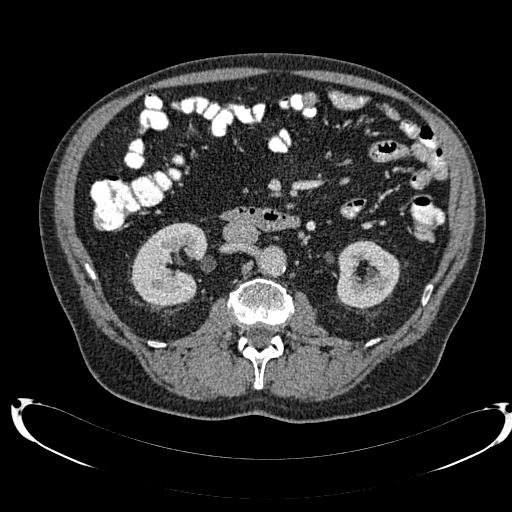
512x512, CT image
2 kidney regions are located at (337,241,399,308), (132,223,206,306).